512x512 px; CT; Liver
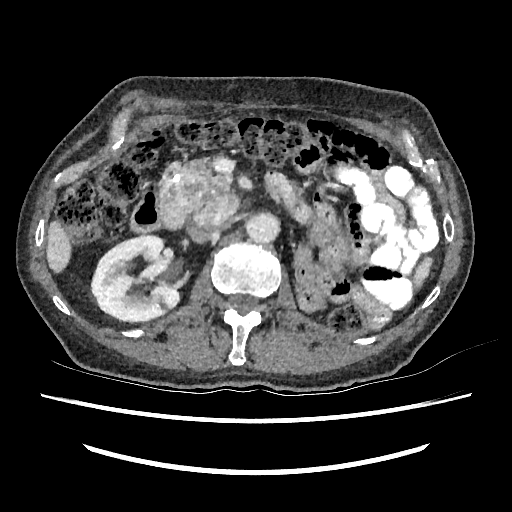

liver:
  - {"x1": 47, "y1": 222, "x2": 70, "y2": 271}
kidney:
  - {"x1": 92, "y1": 236, "x2": 178, "y2": 321}